Field of view 240x240 mm. Image size 240x240.
FLAIR MRI.
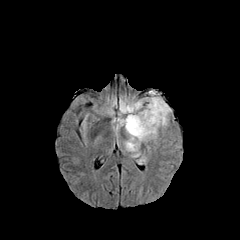
T1-weighted MRI.
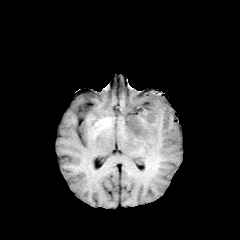
Post-contrast T1-weighted MR.
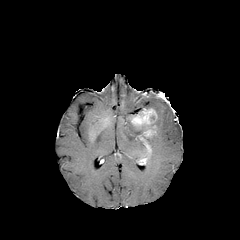
T2-weighted MRI.
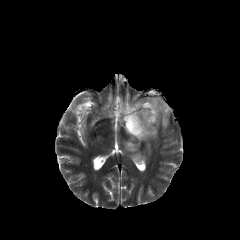
edema: <bbox>112, 90, 172, 157</bbox> | non-enhancing tumor core: <bbox>128, 107, 156, 138</bbox> | enhancing tumor: <bbox>138, 156, 148, 164</bbox>, <bbox>131, 109, 154, 125</bbox>